Slice 39 of 45; CT slice
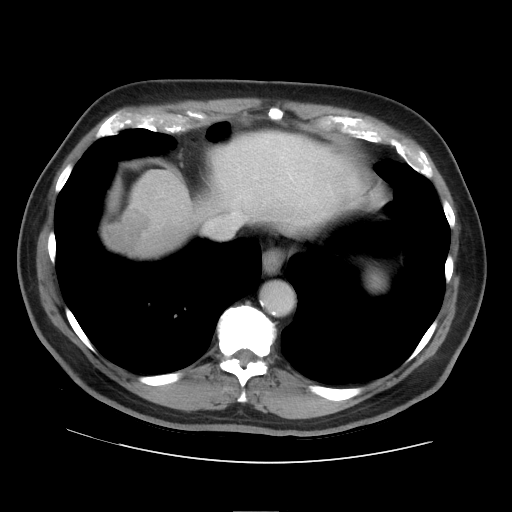
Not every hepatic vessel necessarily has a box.
<segmentation>
  <liver_tumor>(left=105, top=206, right=154, bottom=252)</liver_tumor>
  <hepatic_vessel>(left=289, top=174, right=291, bottom=177)</hepatic_vessel>
</segmentation>